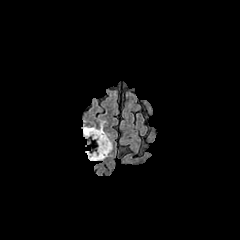
FLAIR magnetic resonance.
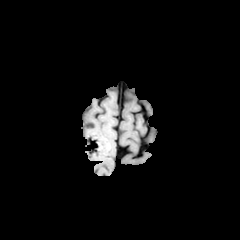
T1-weighted MRI.
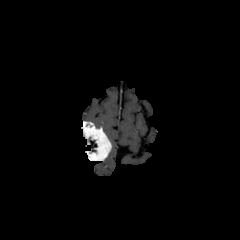
Post-contrast T1-weighted MRI of the same slice.
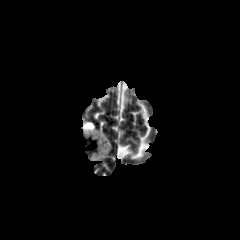
T2-weighted MRI.
Brain; 240x240 px
Segmented structures:
* enhancing tumor: left=81, top=121, right=111, bottom=160
* edema: left=98, top=121, right=111, bottom=141
* non-enhancing tumor core: left=88, top=137, right=97, bottom=147